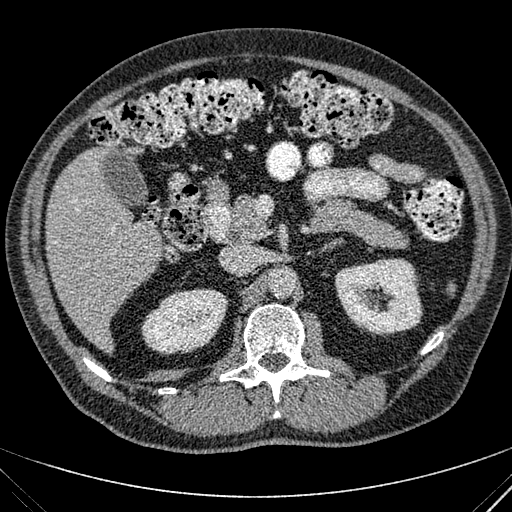
Computed tomography | Liver
Kidney: region(335, 259, 421, 333); region(142, 289, 227, 353).
Liver: region(45, 147, 163, 350); region(122, 146, 145, 154).